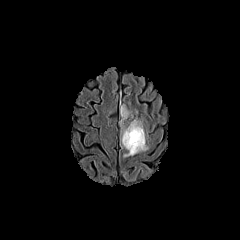
FLAIR magnetic resonance.
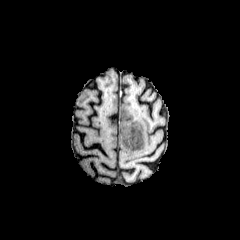
T1-weighted MR.
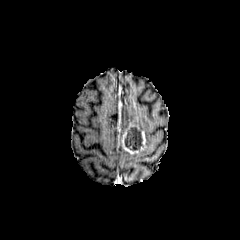
Post-contrast T1-weighted MR image.
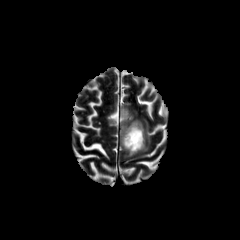
Same slice, T2-weighted MRI.
Head
Non-enhancing tumor core — x1=124, y1=127, x2=142, y2=150.
Enhancing tumor — x1=121, y1=131, x2=138, y2=154; x1=140, y1=131, x2=147, y2=150.
Edema — x1=130, y1=120, x2=142, y2=126; x1=120, y1=105, x2=128, y2=118.